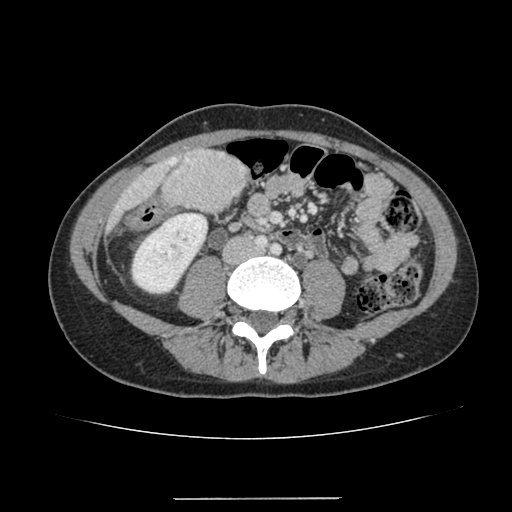 Liver; Computed tomography; Image size 512x512
Liver: bounding box [104, 156, 183, 234].
Liver lesion: bounding box [161, 150, 248, 212].
Kidney: bounding box [133, 213, 207, 292].